CT image. Field of view 360 mm wide, 2.50 mm slice spacing. Abdomen.
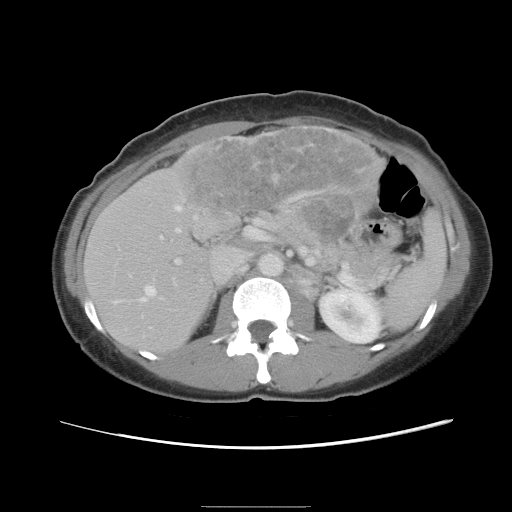 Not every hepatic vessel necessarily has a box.
liver tumor: (176, 126, 380, 245) | hepatic vessel: (175, 259, 179, 261), (194, 215, 196, 218), (211, 245, 252, 283), (160, 297, 162, 298), (139, 285, 155, 300), (174, 205, 180, 209), (160, 235, 161, 237), (299, 246, 317, 262), (176, 228, 179, 230), (114, 299, 120, 302), (244, 218, 269, 239)